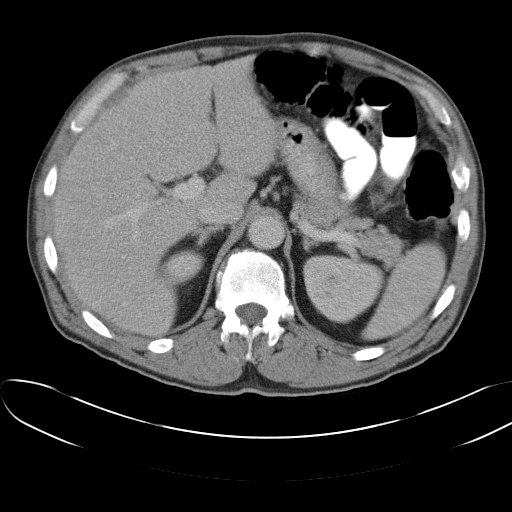 Computed tomography
The spleen lies within 364:243:445:338.